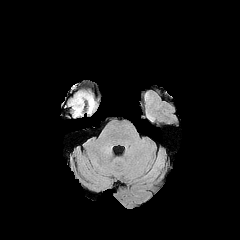
FLAIR MR image.
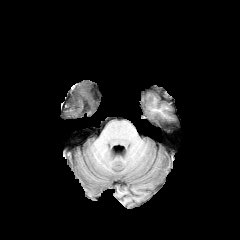
Same slice, T1-weighted MR.
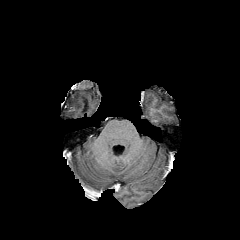
Post-contrast T1-weighted MRI of the same slice.
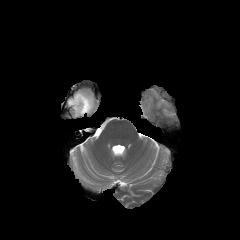
Same slice, T2-weighted magnetic resonance.
Head.
<segmentation>
  <non-enhancing_tumor_core>bbox=[72, 94, 85, 106]</non-enhancing_tumor_core>
  <edema>bbox=[68, 91, 96, 117]</edema>
</segmentation>